Field of view 404x404 mm, 512x512, Slice index 85, Liver, CT image 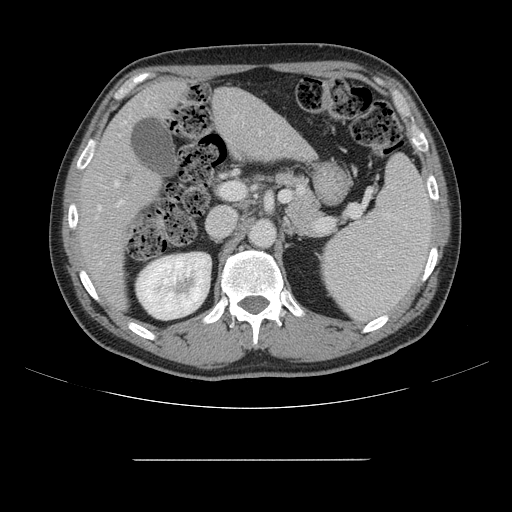 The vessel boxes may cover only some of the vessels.
hepatic vessel: [98,206,101,210], [118,200,123,204], [96,216,97,217], [115,181,118,186], [259,132,260,134], [122,122,126,123]